Computed tomography | Liver

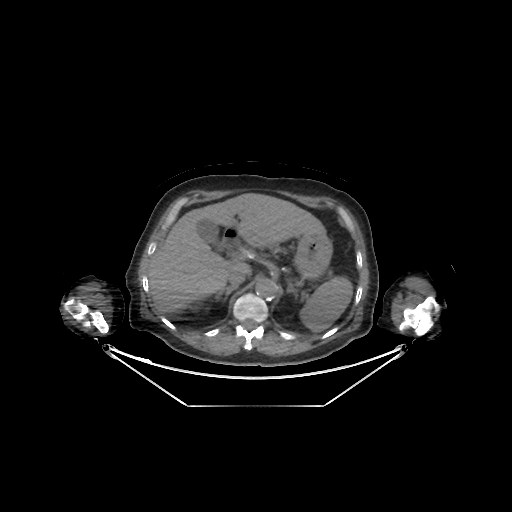 Liver: bounding box left=147, top=194, right=324, bottom=318.
Bone: bounding box left=234, top=294, right=267, bottom=349; left=322, top=328, right=336, bottom=337; left=356, top=287, right=361, bottom=303; left=71, top=303, right=108, bottom=332; left=357, top=254, right=361, bottom=266; left=399, top=297, right=438, bottom=335; left=281, top=333, right=291, bottom=338; left=65, top=299, right=73, bottom=312; left=143, top=276, right=148, bottom=291; left=162, top=318, right=174, bottom=328; left=205, top=329, right=218, bottom=336.